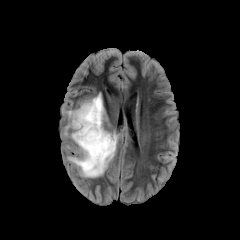
FLAIR MRI.
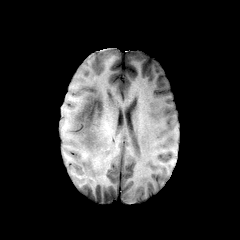
T1-weighted MR image of the same slice.
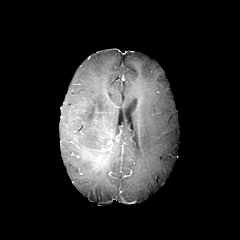
Post-contrast T1-weighted MR image of the same slice.
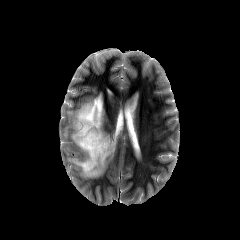
T2-weighted MR image.
Head
The non-enhancing tumor core is bounded by 101 137 112 151. The edema is bounded by 67 93 118 177.